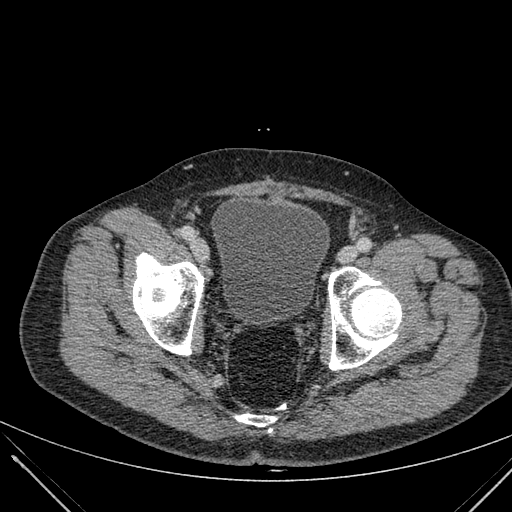 Lower abdomen. CT.
Annotated regions:
- urinary bladder: <bbox>211, 200, 330, 321</bbox>